512x512 px, Computed tomography 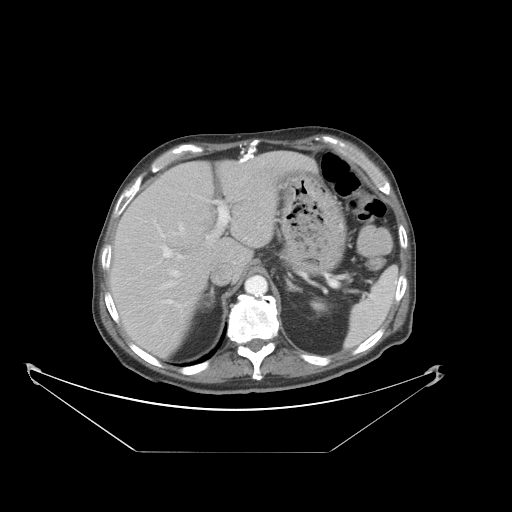

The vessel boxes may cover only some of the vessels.
hepatic_vessel:
  - {"x1": 162, "y1": 282, "x2": 174, "y2": 288}
  - {"x1": 171, "y1": 271, "x2": 179, "y2": 276}
  - {"x1": 162, "y1": 246, "x2": 172, "y2": 257}
  - {"x1": 185, "y1": 256, "x2": 191, "y2": 259}
  - {"x1": 233, "y1": 226, "x2": 236, "y2": 229}
  - {"x1": 164, "y1": 300, "x2": 172, "y2": 303}
  - {"x1": 173, "y1": 224, "x2": 183, "y2": 235}
  - {"x1": 178, "y1": 255, "x2": 181, "y2": 259}
  - {"x1": 158, "y1": 228, "x2": 164, "y2": 236}
  - {"x1": 176, "y1": 304, "x2": 181, "y2": 307}
  - {"x1": 206, "y1": 201, "x2": 229, "y2": 245}